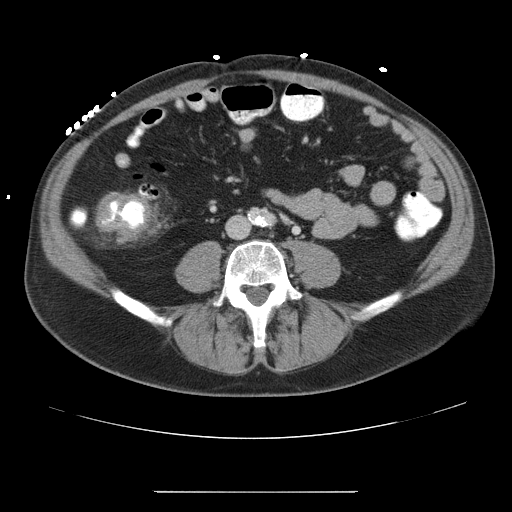
CT image | 512x512 px
Colon tumor — 96, 193, 151, 242.